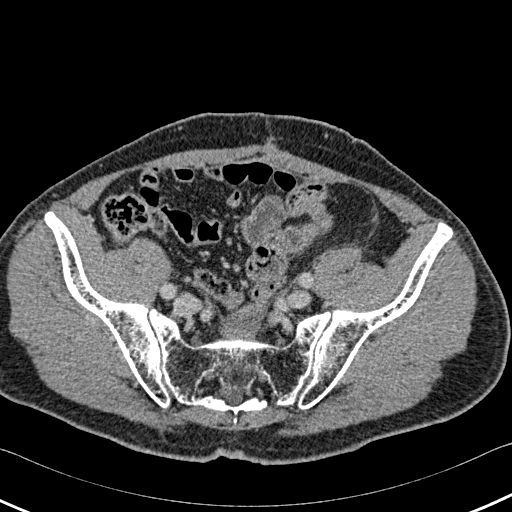

CT scan slice
bone: {"x1": 45, "y1": 212, "x2": 452, "y2": 414}